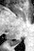 Medial temporal lobe; Magnetic resonance

posterior hippocampus: [x1=8, y1=39, x2=21, y2=45]